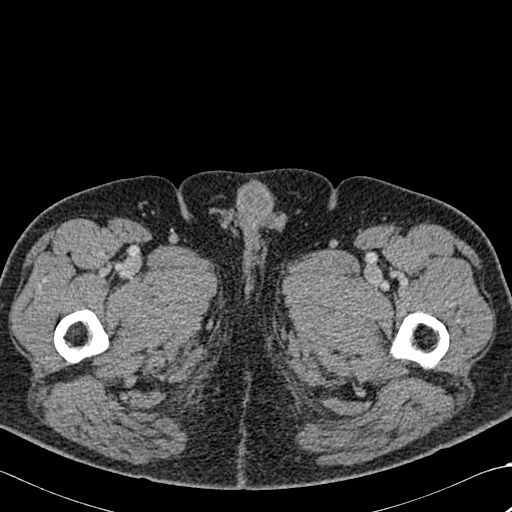

CT slice | 512x512 px
• bone: <bbox>54, 309, 108, 362</bbox>, <bbox>391, 312, 448, 367</bbox>